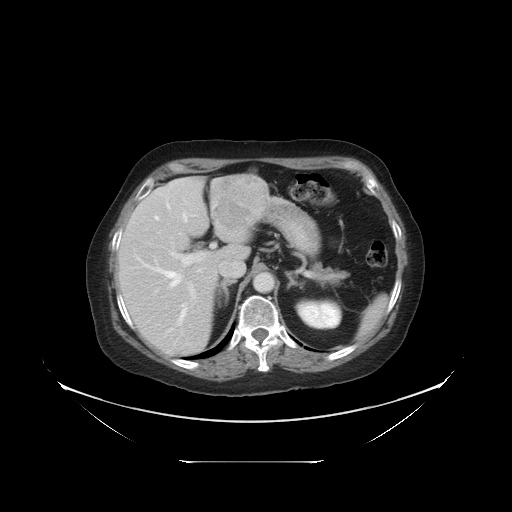 Abdomen; Computed tomography

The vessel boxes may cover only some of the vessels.
liver_tumor:
  - box=[214, 175, 268, 230]
hepatic_vessel:
  - box=[177, 303, 186, 325]
  - box=[136, 256, 181, 286]
  - box=[183, 212, 187, 220]
  - box=[155, 216, 158, 219]
  - box=[171, 252, 201, 265]
  - box=[198, 269, 201, 271]
  - box=[220, 261, 243, 276]
  - box=[211, 244, 215, 247]
  - box=[168, 328, 172, 331]
  - box=[166, 198, 169, 207]
  - box=[188, 284, 194, 297]